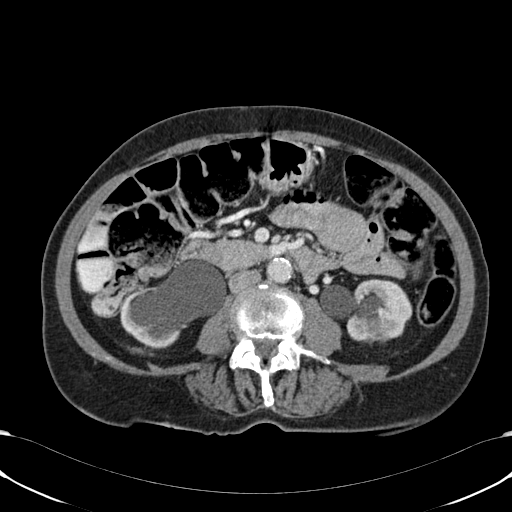 CT, Liver, Image size 512x512
<segmentation>
  <kidney>121:288:226:347, 347:280:411:339</kidney>
  <liver>89:223:101:240</liver>
</segmentation>